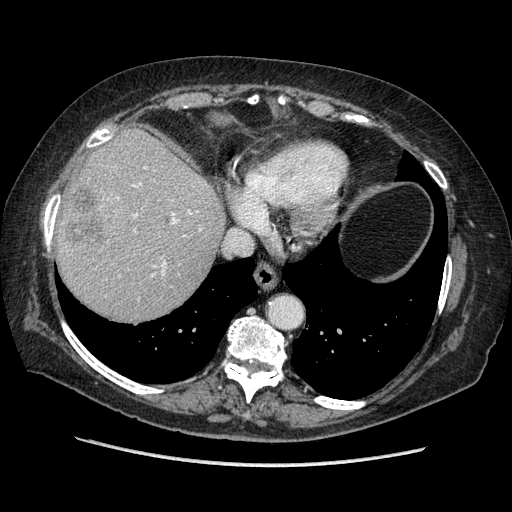
CT image
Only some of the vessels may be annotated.
Annotated regions:
- liver tumor: <box>67,186,108,248</box>
- hepatic vessel: <box>133,214,136,216</box>, <box>134,182,139,186</box>, <box>162,261,165,265</box>, <box>171,218,176,222</box>